512x512 px. Slice index 230. CT.

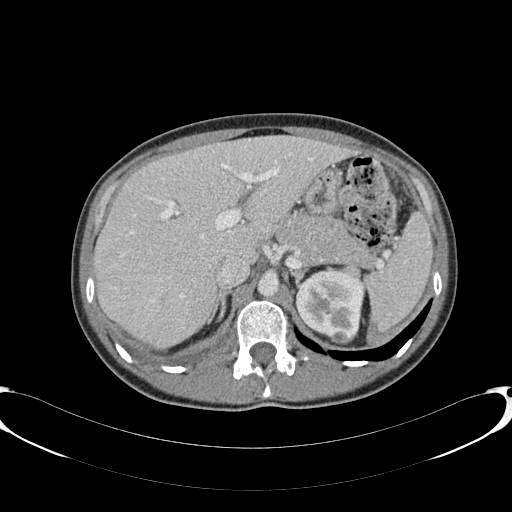
The liver is bounded by [94,137,357,348]. The kidney is bounded by [296,271,363,342].